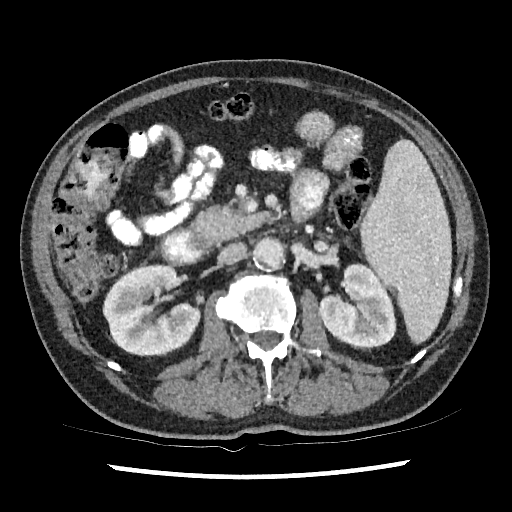 512x512 | Abdomen | CT slice

Kidney at [x1=318, y1=265, x2=395, y2=346], [x1=103, y1=265, x2=199, y2=355].